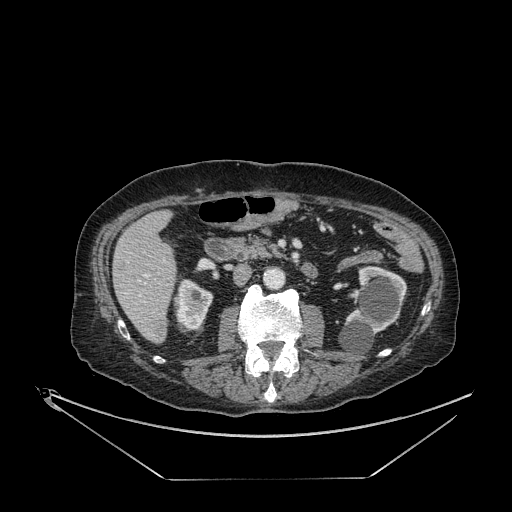
CT

The liver lesion is bounded by bbox=[154, 319, 163, 335]. 3 kidney regions appear at bbox=[175, 280, 212, 329]; bbox=[346, 309, 399, 333]; bbox=[359, 266, 406, 302]. The liver is located at bbox=[113, 211, 175, 343].